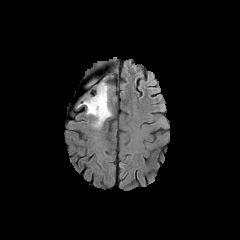
FLAIR magnetic resonance.
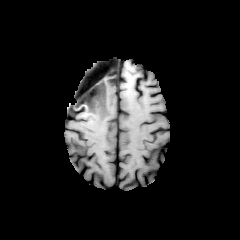
Same slice, T1-weighted MR.
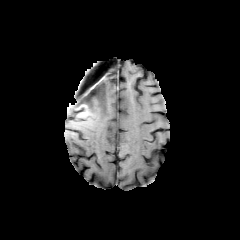
Same slice, post-contrast T1-weighted magnetic resonance.
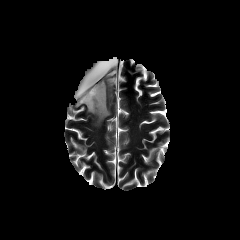
Same slice, T2-weighted MRI.
240x240 px.
2 edema regions appear at 86:78:95:89, 78:81:112:128.